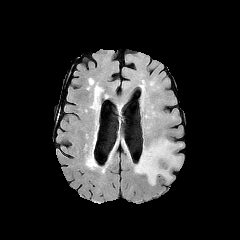
FLAIR MR image.
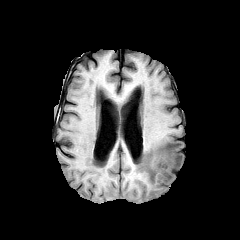
T1-weighted MR image of the same slice.
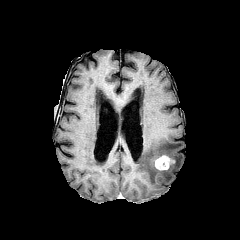
Same slice, post-contrast T1-weighted magnetic resonance.
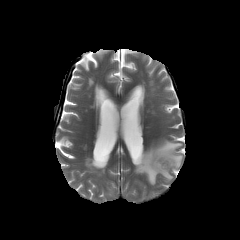
Same slice, T2-weighted MRI.
240x240 px. Brain.
The enhancing tumor is located at [154, 154, 175, 170]. The edema is bounded by [134, 138, 182, 185].